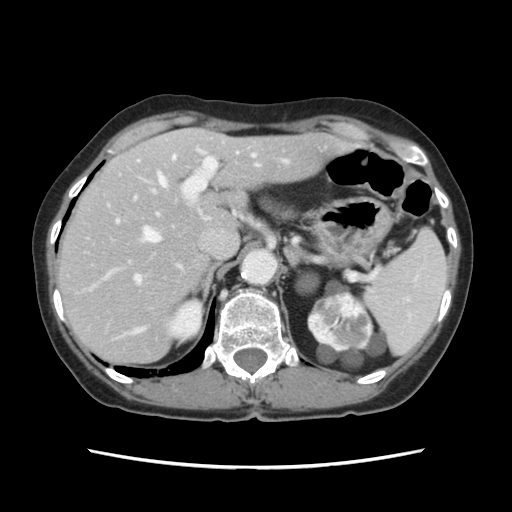
Computed tomography
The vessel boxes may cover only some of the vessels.
Hepatic vessel at [135,275,140,283], [137,160,138,161], [158,173,165,185], [183,157,216,200], [144,228,159,241], [252,154,255,157], [116,219,119,222], [172,155,174,159], [105,274,109,277], [134,197,135,199], [256,165,258,166], [197,149,206,155], [156,213,157,215], [283,159,287,162].